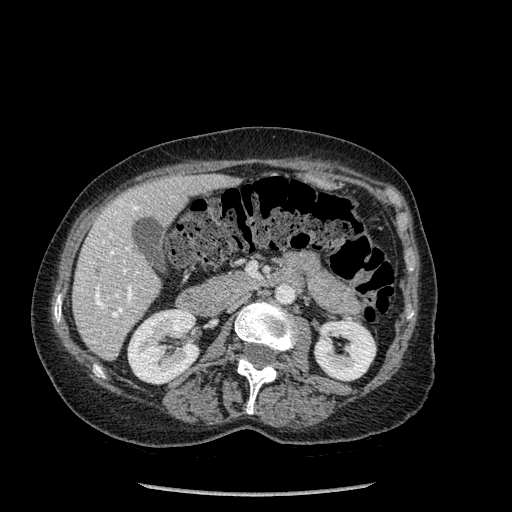

Computed tomography; 512x512 px
Liver — [x1=72, y1=174, x2=239, y2=361].
Kidney — [x1=315, y1=321, x2=375, y2=380], [x1=128, y1=310, x2=198, y2=383].
Bone — [x1=235, y1=302, x2=297, y2=351], [x1=237, y1=357, x2=277, y2=414], [x1=93, y1=364, x2=104, y2=377], [x1=54, y1=295, x2=61, y2=322].